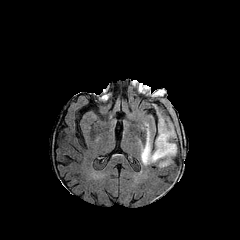
FLAIR MR.
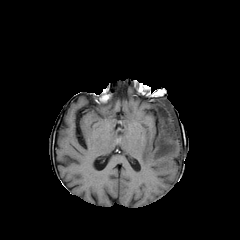
T1-weighted MRI.
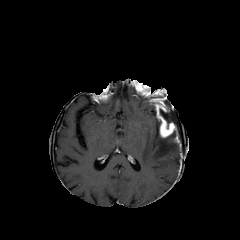
Same slice, post-contrast T1-weighted MRI.
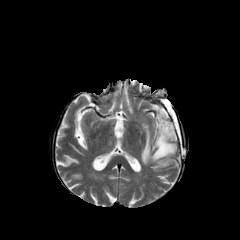
T2-weighted MRI of the same slice.
Head
Enhancing tumor: bounding box [153, 97, 177, 138].
Non-enhancing tumor core: bounding box [153, 91, 165, 98], [152, 104, 160, 137], [162, 130, 179, 142], [160, 99, 173, 122].
Edema: bounding box [140, 115, 179, 168].